Slice 15/20. Pelvis.
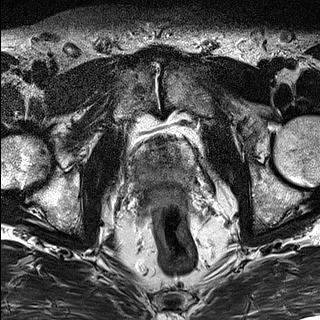
T2-weighted magnetic resonance.
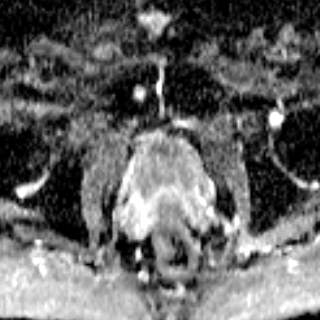
ADC MR image.
The prostate transition zone appears at (144,141,181,169). The prostate peripheral zone is bounded by (136,143,195,187).